240x240 px. Head. Field of view 240 mm wide, 1.00 mm slice spacing.
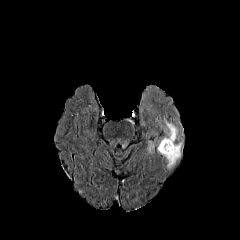
FLAIR MR.
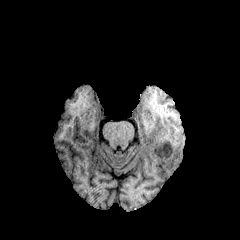
T1-weighted magnetic resonance.
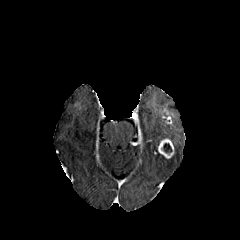
Post-contrast T1-weighted MRI.
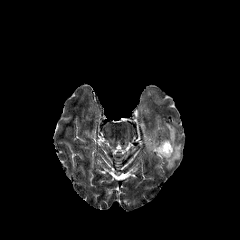
T2-weighted magnetic resonance of the same slice.
2 edema regions appear at box=[157, 118, 183, 170]; box=[146, 138, 161, 154]. The non-enhancing tumor core is located at box=[163, 143, 172, 152]. The enhancing tumor lies within box=[157, 137, 174, 158].